Image width 408 mm. CT slice. Slice 71/171.
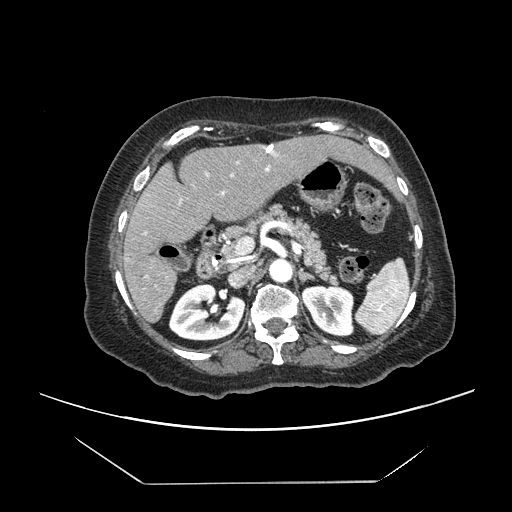
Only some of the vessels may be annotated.
{"hepatic_vessel": ["bbox(236, 238, 252, 256)"]}